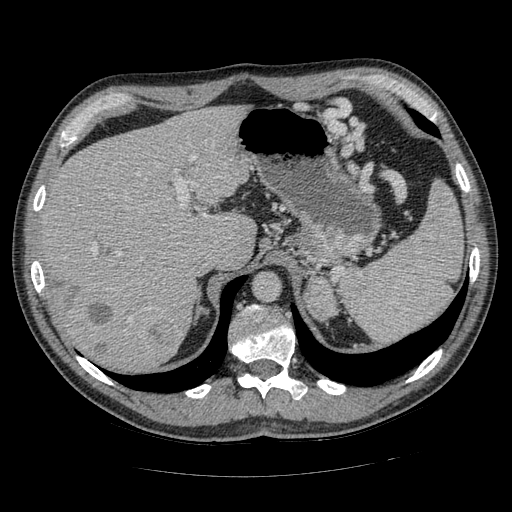
CT slice
The pancreatic tumor is bounded by region(305, 277, 335, 320).